240x240 | Field of view 240x240 mm | Head | Slice index 70
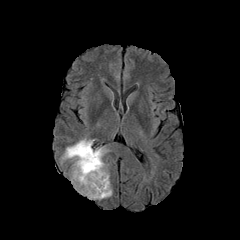
FLAIR MR image.
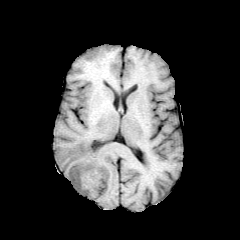
T1-weighted magnetic resonance.
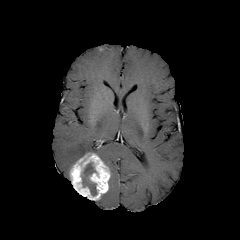
Same slice, post-contrast T1-weighted MRI.
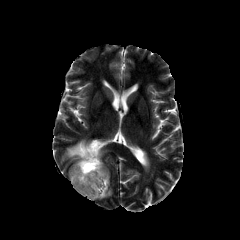
Same slice, T2-weighted MRI.
edema: 95:147:108:160, 62:138:94:162, 100:179:112:199 | non-enhancing tumor core: 86:183:96:195, 84:163:94:177 | enhancing tumor: 69:152:109:199